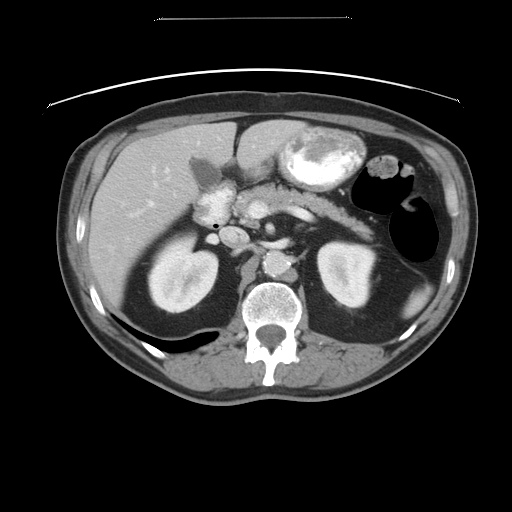 Liver; CT scan slice
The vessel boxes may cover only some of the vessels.
Hepatic vessel at <box>154,181,157,185</box>, <box>122,202,124,205</box>, <box>152,166,155,172</box>, <box>129,209,142,216</box>, <box>165,167,170,180</box>, <box>249,203,267,219</box>, <box>127,237,128,238</box>, <box>224,229,240,238</box>, <box>148,200,154,206</box>, <box>109,245,113,249</box>, <box>174,192,175,194</box>, <box>209,235,217,241</box>.